240x240 px.
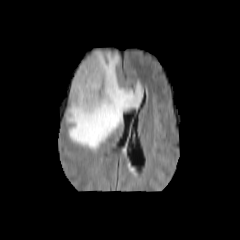
FLAIR MR.
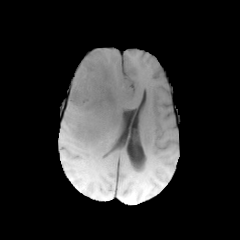
Same slice, T1-weighted MR.
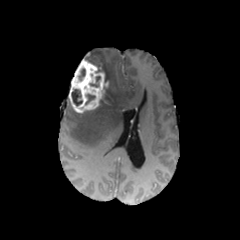
Post-contrast T1-weighted MR image of the same slice.
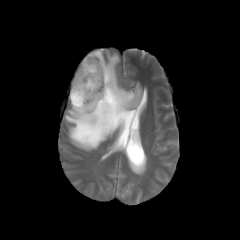
T2-weighted MR.
Findings:
* enhancing tumor: 68, 59, 108, 113
* edema: 65, 50, 142, 151
* non-enhancing tumor core: 99, 87, 108, 105; 71, 89, 83, 105; 89, 60, 105, 75